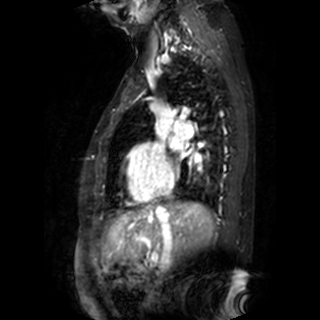

Heart. MR image.

* left atrium: x1=169, y1=139, x2=182, y2=150; x1=196, y1=156, x2=202, y2=164